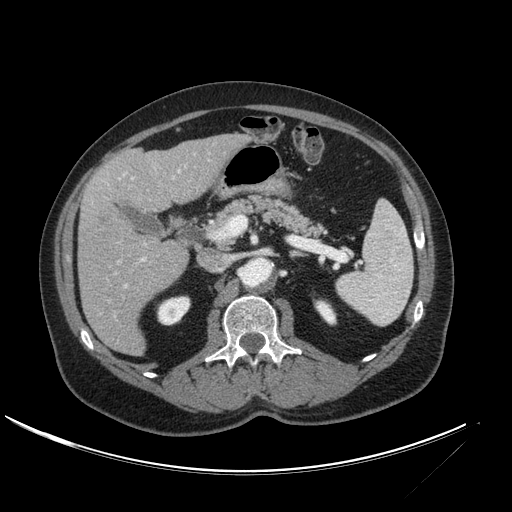

CT image.
Kidney: (158,298,189,324), (317,303,335,323).
Liver: (78,134,250,356).
Hepatic lesion: (97,209,113,226).